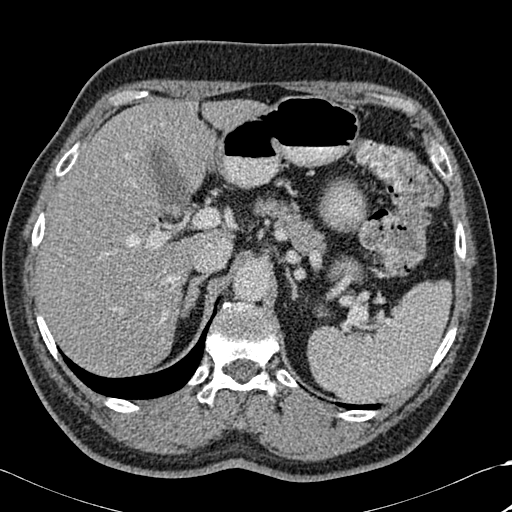
CT slice. Liver = 208,101,256,129; 41,101,214,377.
Lung = 59,298,219,399; 335,403,380,409.
Bone = 32,214,44,245; 340,410,374,421; 198,303,278,403; 106,398,138,412; 456,224,465,258; 431,328,455,368; 277,370,296,386; 37,317,56,357; 189,365,208,384.